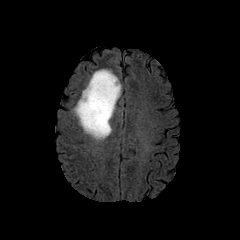
FLAIR MR image.
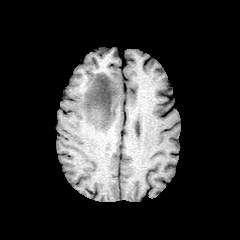
T1-weighted magnetic resonance of the same slice.
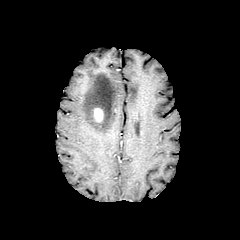
Post-contrast T1-weighted MR.
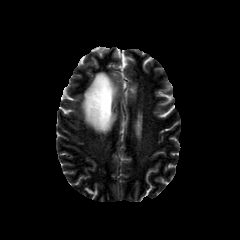
T2-weighted MR of the same slice.
Image size 240x240, Head
The enhancing tumor is at (94, 108, 102, 121). The edema is located at (70, 69, 121, 139).